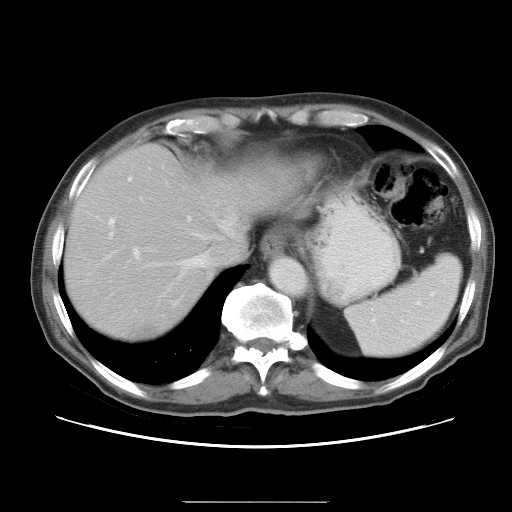
Abdomen. CT slice. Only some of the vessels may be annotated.
Liver tumor: (left=139, top=328, right=155, bottom=335).
Hepatic vessel: (left=187, top=216, right=190, bottom=221), (left=133, top=248, right=138, bottom=258), (left=108, top=233, right=112, bottom=238).